CT slice. Slice 60/98. 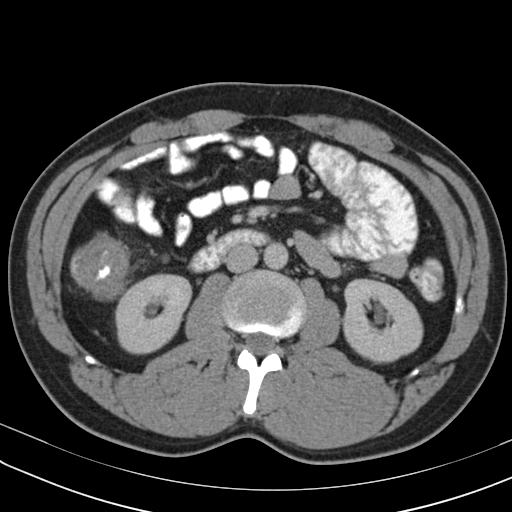

{"colon_tumor": ["rect(72, 233, 128, 300)"]}